240x240; Brain
FLAIR MRI.
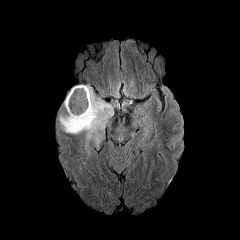
T1-weighted MR.
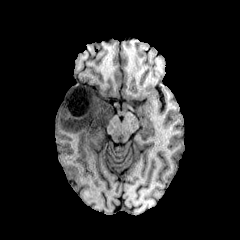
Post-contrast T1-weighted magnetic resonance.
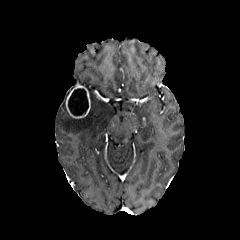
T2-weighted MR.
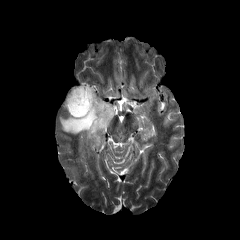
Edema: bounding box 58 86 113 155.
Non-enhancing tumor core: bounding box 68 88 88 116.
Enhancing tumor: bounding box 66 85 90 118.